FLAIR MR.
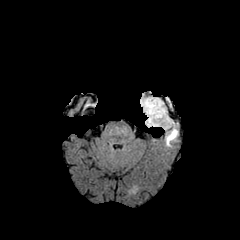
T1-weighted MR image.
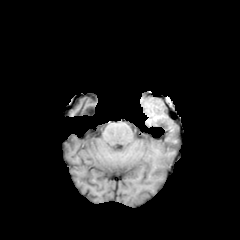
Post-contrast T1-weighted MRI.
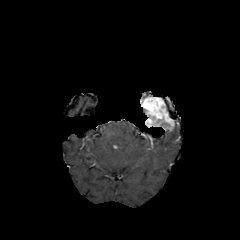
T2-weighted MR.
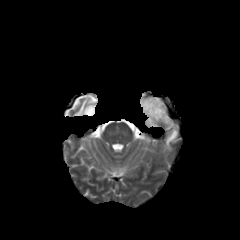
{
  "enhancing_tumor": [
    "140,97,174,129"
  ],
  "edema": [
    "165,127,177,146"
  ]
}